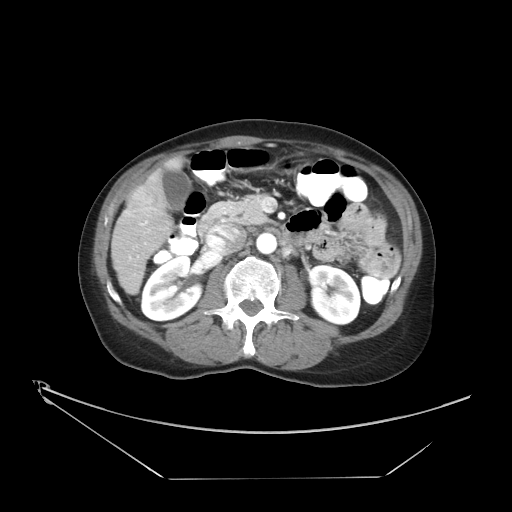
CT image

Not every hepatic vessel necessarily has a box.
Annotated regions:
• liver tumor: [128, 187, 156, 209]
• hepatic vessel: [141, 221, 147, 225]